CT scan slice. 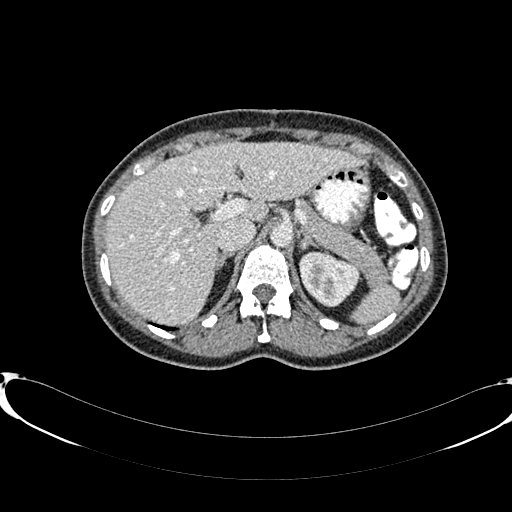

Kidney: l=301, t=253, r=357, b=304.
Liver: l=104, t=143, r=367, b=324.